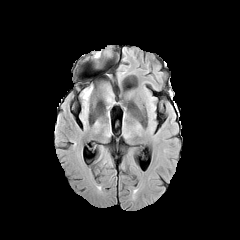
FLAIR MR.
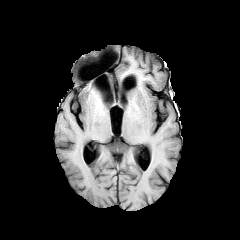
T1-weighted MR of the same slice.
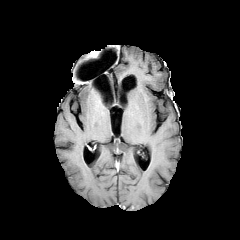
Same slice, post-contrast T1-weighted MR.
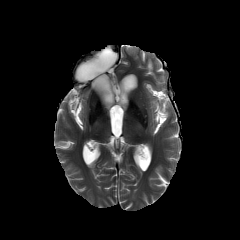
T2-weighted MR of the same slice.
Head
<segmentation>
  <edema>box(105, 88, 113, 107)</edema>
</segmentation>